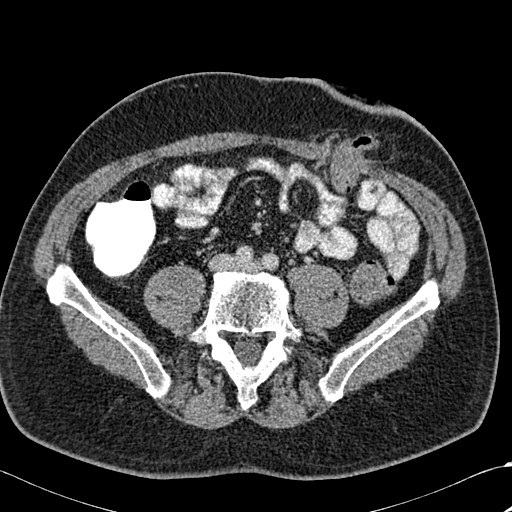
Computed tomography, 512x512
3 bone regions are located at rect(190, 271, 301, 408); rect(47, 265, 170, 397); rect(319, 280, 439, 401).